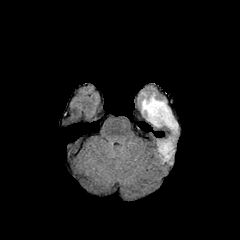
FLAIR MR.
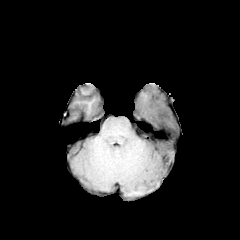
T1-weighted MRI.
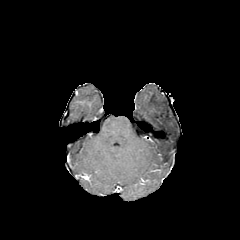
Post-contrast T1-weighted MR.
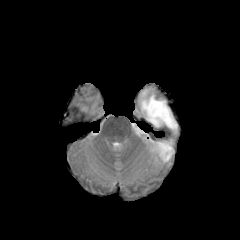
T2-weighted MR.
Head
2 edema regions are bounded by rect(156, 135, 174, 163); rect(138, 86, 178, 135).